FLAIR MR.
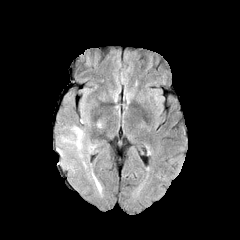
T1-weighted MR.
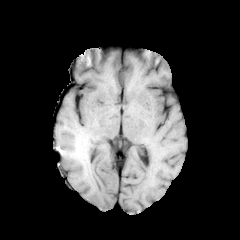
Post-contrast T1-weighted MRI.
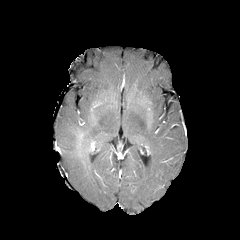
T2-weighted MR.
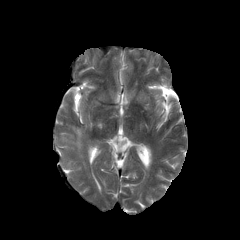
Head
edema:
  - bbox(59, 126, 95, 157)